MR; 35x55 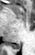

The posterior hippocampus is located at region(12, 44, 20, 49).